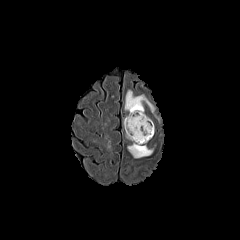
FLAIR MRI.
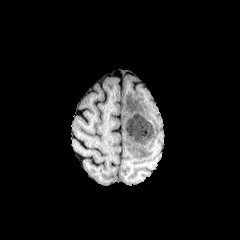
T1-weighted magnetic resonance of the same slice.
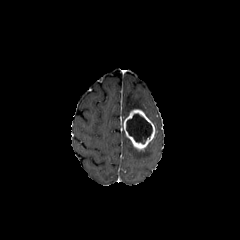
Post-contrast T1-weighted MR.
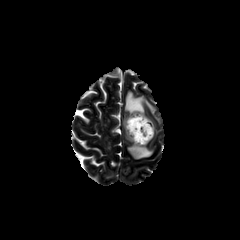
T2-weighted MR image of the same slice.
Head.
Enhancing tumor = bbox(123, 108, 155, 150).
Edema = bbox(127, 145, 155, 159); bbox(124, 91, 160, 123).
Non-enhancing tumor core = bbox(126, 114, 152, 143).